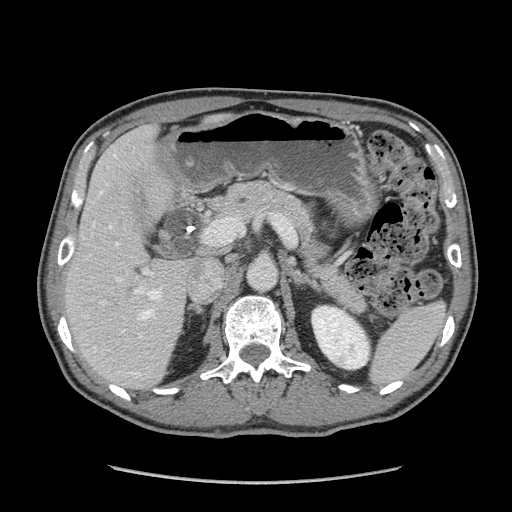 CT
pancreatic tumor: box=[166, 212, 205, 252] | pancreas: box=[159, 181, 368, 317]